512x512; CT image
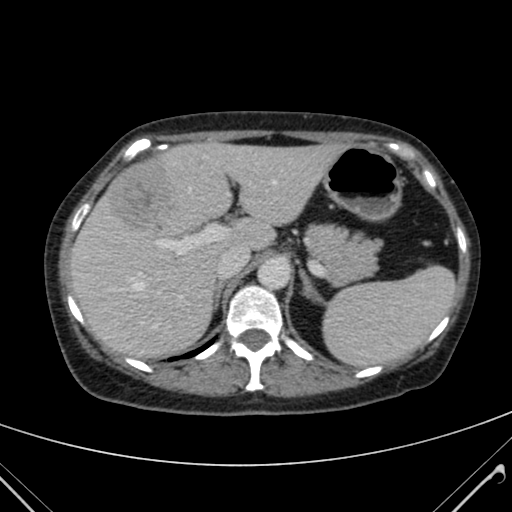 The hepatic lesion is at x1=107 y1=163 x2=176 y2=230. The liver is located at x1=72 y1=142 x2=334 y2=358.